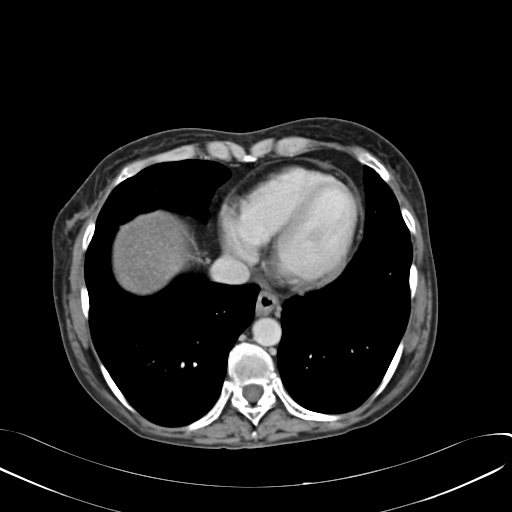

CT slice; Abdomen; Image size 512x512

The liver is at [x1=114, y1=215, x2=185, y2=294].